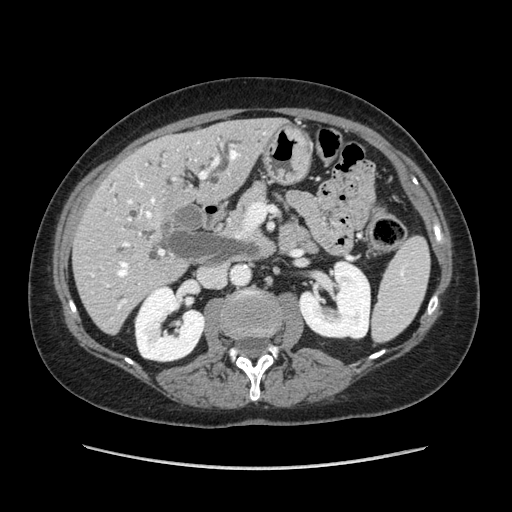

CT
{
  "pancreas": [
    "x1=227, y1=179, x2=321, y2=257"
  ]
}